Abdomen, CT slice
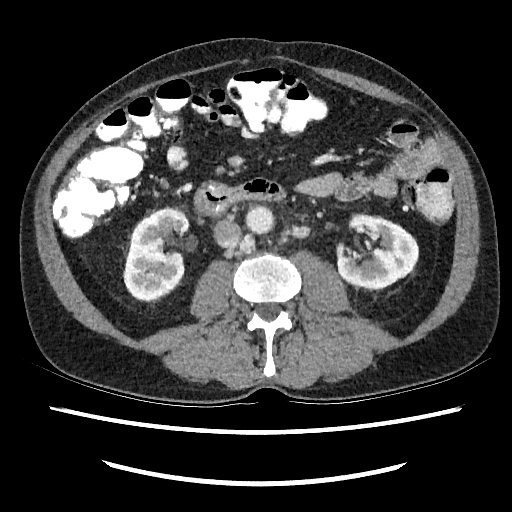

{"kidney": [{"x1": 338, "y1": 216, "x2": 417, "y2": 288}, {"x1": 124, "y1": 209, "x2": 188, "y2": 299}]}